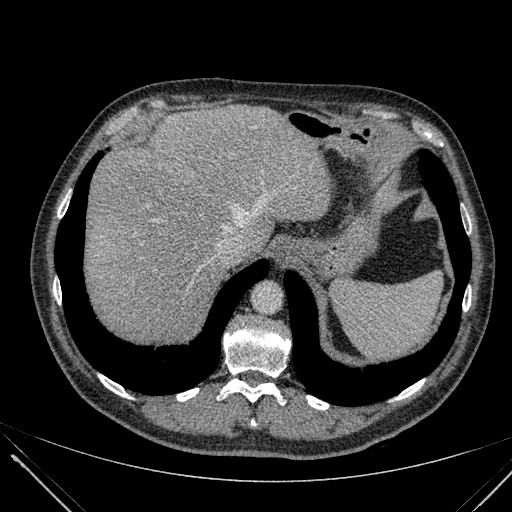

Abdomen. CT scan slice.
{
  "liver": [
    {"x1": 84, "y1": 104, "x2": 329, "y2": 344}
  ]
}